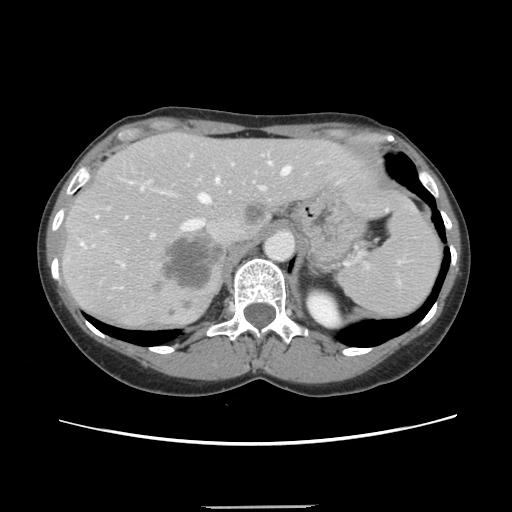 CT scan slice
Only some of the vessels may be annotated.
2 liver tumor regions are bounded by bbox(245, 204, 265, 225); bbox(163, 237, 218, 289). 12 hepatic vessel regions appear at bbox(281, 166, 290, 173); bbox(117, 261, 123, 266); bbox(80, 242, 85, 247); bbox(268, 161, 271, 164); bbox(127, 181, 132, 182); bbox(259, 186, 264, 189); bbox(215, 178, 218, 181); bbox(95, 216, 97, 217); bbox(150, 234, 153, 237); bbox(199, 193, 209, 202); bbox(140, 181, 149, 189); bbox(182, 219, 203, 230).